FLAIR MRI.
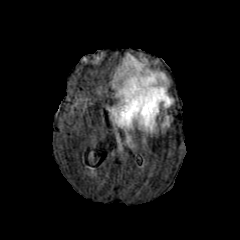
T1-weighted magnetic resonance.
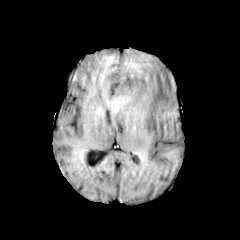
Post-contrast T1-weighted MR.
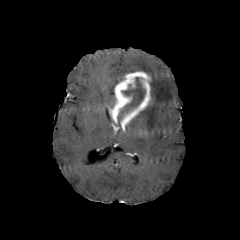
T2-weighted MR image.
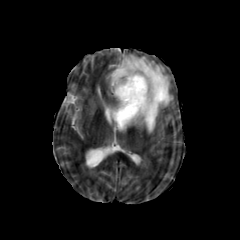
Brain, Image size 240x240
The enhancing tumor is at 109,71,151,125. The edema appears at 111,53,173,133. The non-enhancing tumor core is at 117,77,145,123.